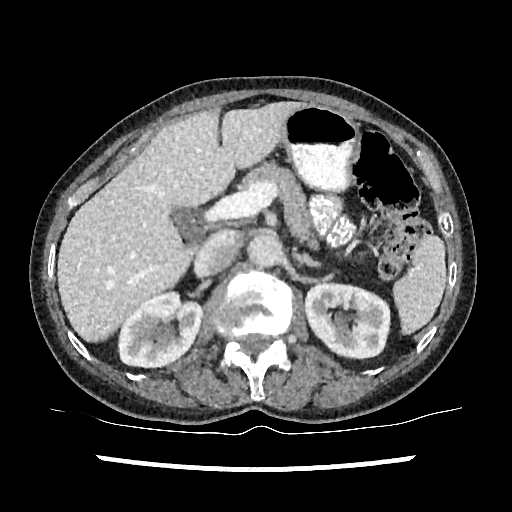

CT slice. kidney: 306,285,389,357; 119,294,201,369 | liver: 59,102,303,341